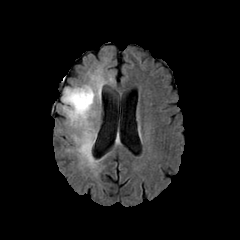
FLAIR MRI.
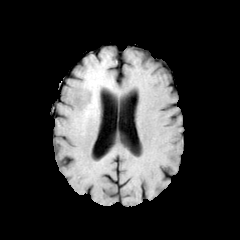
T1-weighted magnetic resonance.
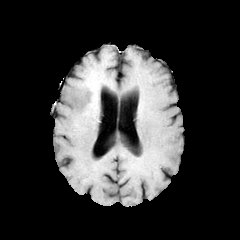
Post-contrast T1-weighted MR image.
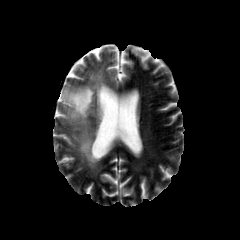
T2-weighted MR of the same slice.
Head
<segmentation>
  <non-enhancing_tumor_core>84:79:100:116</non-enhancing_tumor_core>
  <edema>61:70:105:171</edema>
</segmentation>